CT image

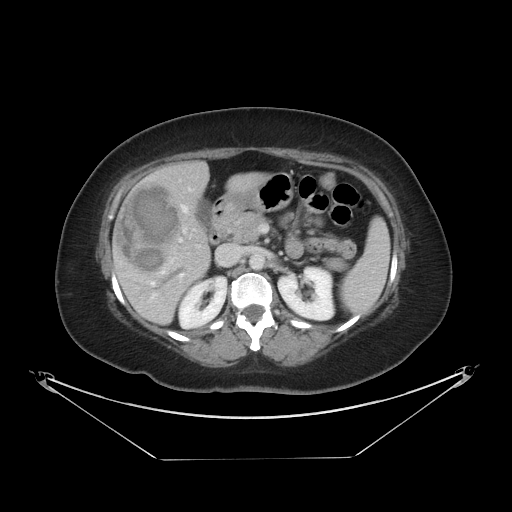

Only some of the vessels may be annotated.
- liver tumor: l=114, t=181, r=181, b=273
- hepatic vessel: l=179, t=237, r=182, b=242; l=151, t=293, r=155, b=298; l=151, t=281, r=154, b=285; l=181, t=205, r=187, b=211; l=183, t=226, r=186, b=233; l=161, t=270, r=165, b=273; l=180, t=275, r=182, b=276; l=195, t=245, r=199, b=247